Slice 91/155 | Head
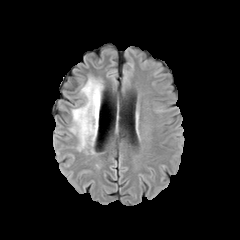
FLAIR MR image.
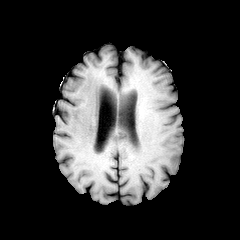
T1-weighted MR image.
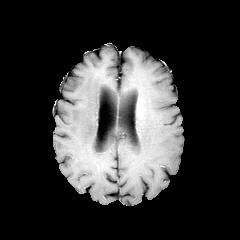
Post-contrast T1-weighted MR image.
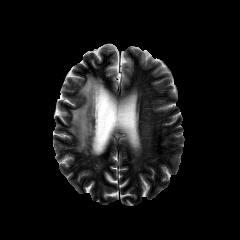
T2-weighted MR.
Edema at [x1=69, y1=76, x2=103, y2=151].